CT. Slice 21/48.

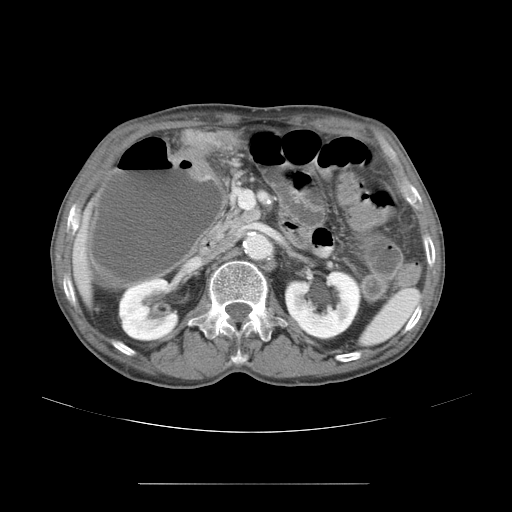

• colon tumor: 180 129 229 150, 170 150 210 180